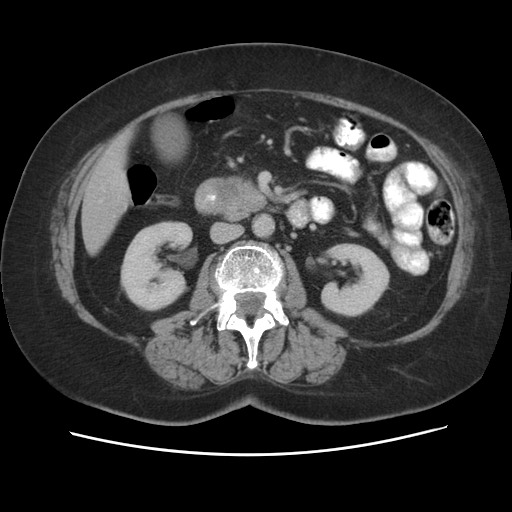 Computed tomography; Image size 512x512
The pancreatic tumor is at region(219, 181, 245, 206). The pancreas lies within region(208, 177, 268, 221).